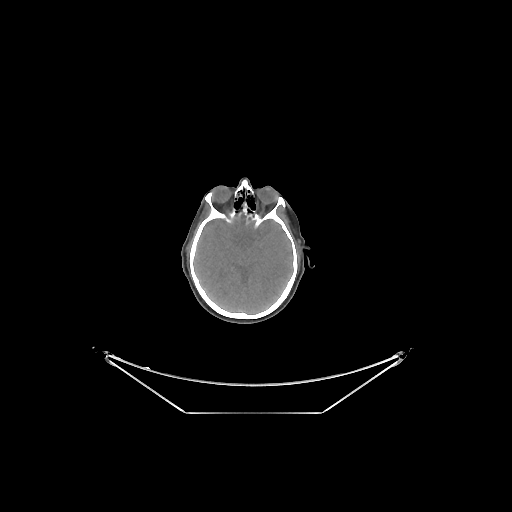 CT, Head, 512x512 px
The brain is bounded by 193 209 293 314.